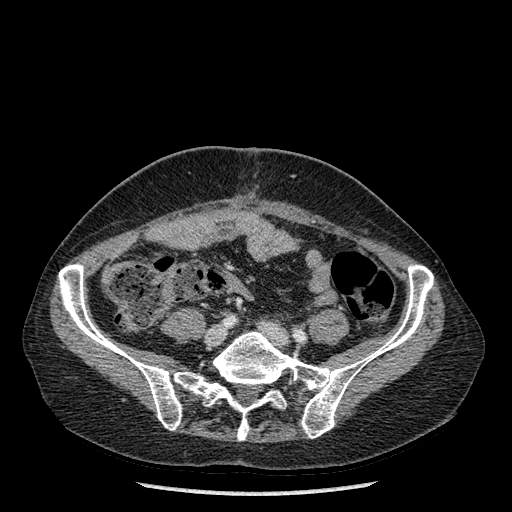 512x512, CT scan slice
2 bone regions are located at (left=58, top=263, right=286, bottom=440), (left=213, top=264, right=433, bottom=438).